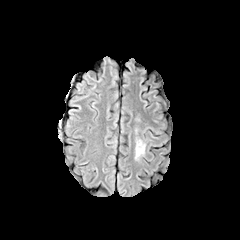
FLAIR MRI.
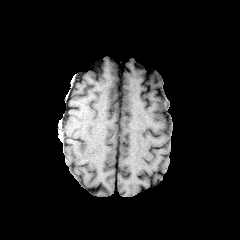
T1-weighted magnetic resonance.
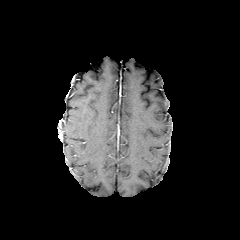
Post-contrast T1-weighted magnetic resonance.
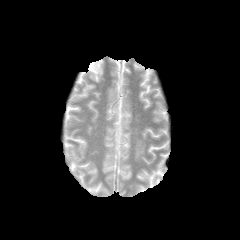
T2-weighted MR image.
Edema: rect(134, 137, 145, 159).